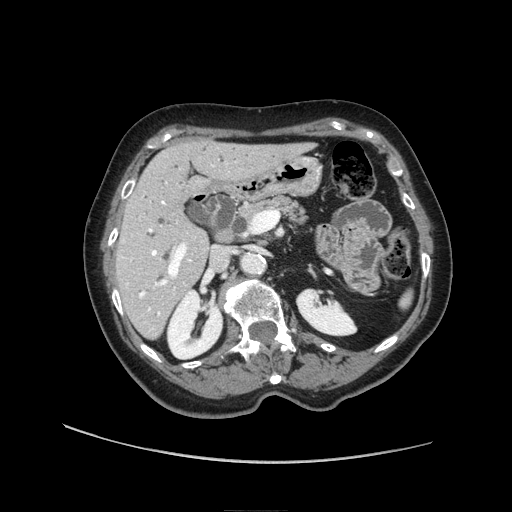
CT slice. <segmentation>
  <pancreas>left=239, top=198, right=306, bottom=227</pancreas>
</segmentation>